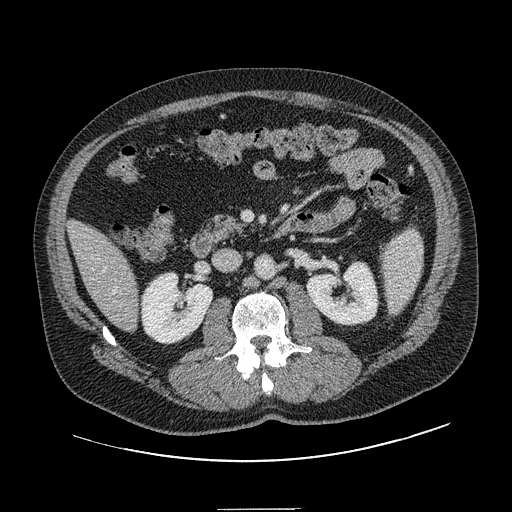
CT slice. Pancreas: bounding box l=211, t=215, r=252, b=240.